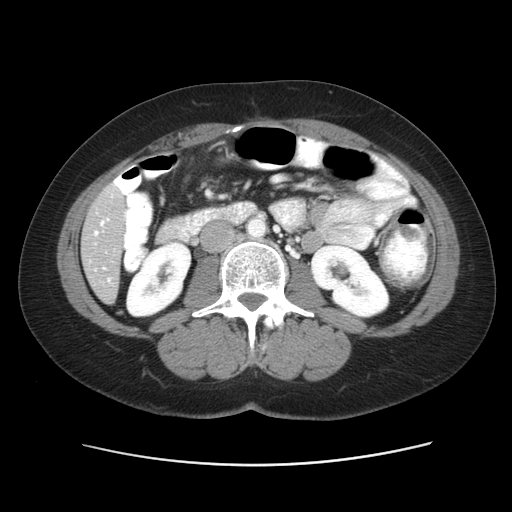

Image size 512x512; CT slice; Liver
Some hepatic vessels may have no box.
Findings:
• hepatic vessel: left=95, top=231, right=97, bottom=234; left=102, top=268, right=105, bottom=269; left=100, top=219, right=108, bottom=225; left=108, top=279, right=109, bottom=281